240x240 px | Slice index 77 | Image width 240 mm
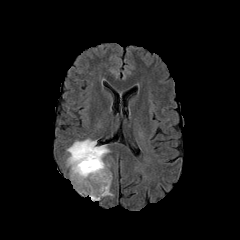
FLAIR MR.
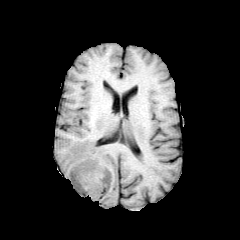
T1-weighted magnetic resonance.
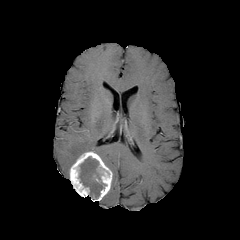
Post-contrast T1-weighted MR image.
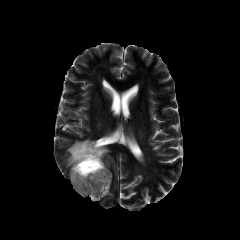
T2-weighted MR image of the same slice.
Edema at x1=66, y1=138, x2=109, y2=167.
Enhancing tumor at x1=69, y1=151, x2=112, y2=201.
Non-enhancing tumor core at x1=79, y1=156, x2=102, y2=197.